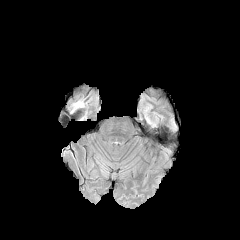
FLAIR MR.
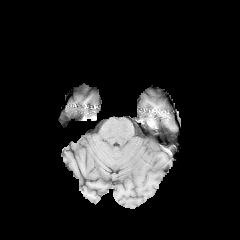
Same slice, T1-weighted MR image.
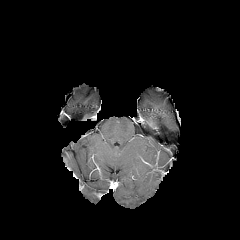
Post-contrast T1-weighted magnetic resonance.
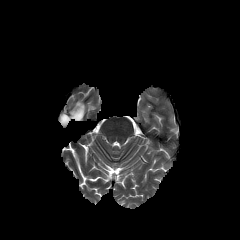
T2-weighted magnetic resonance.
The edema appears at [x1=70, y1=99, x2=84, y2=113].